Slice 122/155.
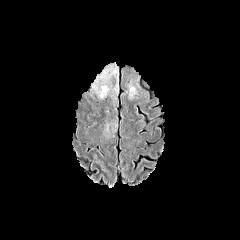
FLAIR MRI.
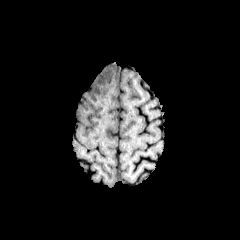
Same slice, T1-weighted MRI.
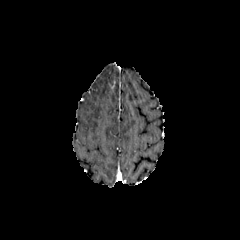
Same slice, post-contrast T1-weighted magnetic resonance.
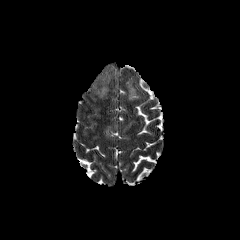
Same slice, T2-weighted MR.
edema: <bbox>113, 67, 118, 91</bbox>, <bbox>100, 85, 108, 97</bbox>